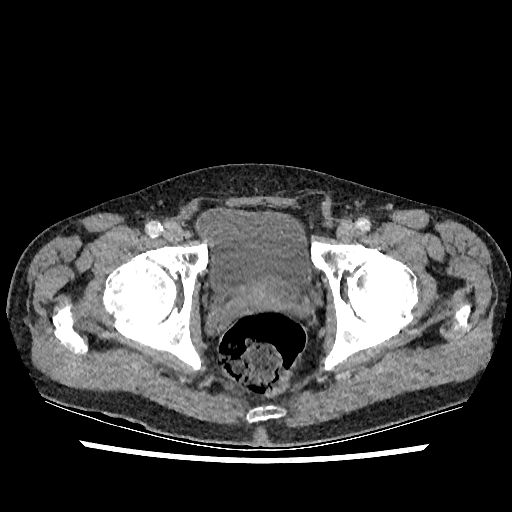

512x512 px | CT image | Pelvis
The urinary bladder lies within bbox=[197, 206, 315, 325].